Slice 106 of 155. Head.
FLAIR magnetic resonance.
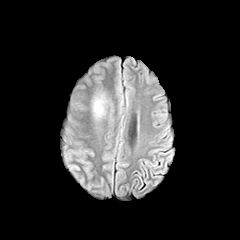
T1-weighted MR image.
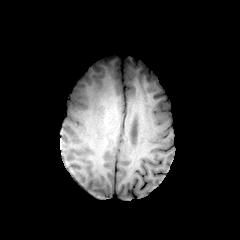
Post-contrast T1-weighted magnetic resonance.
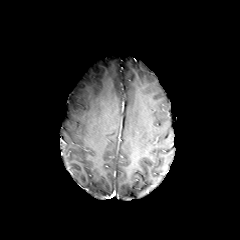
T2-weighted MRI.
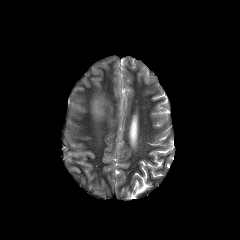
The edema lies within {"x1": 94, "y1": 101, "x2": 101, "y2": 112}.